512x512 px. CT. Pelvis. 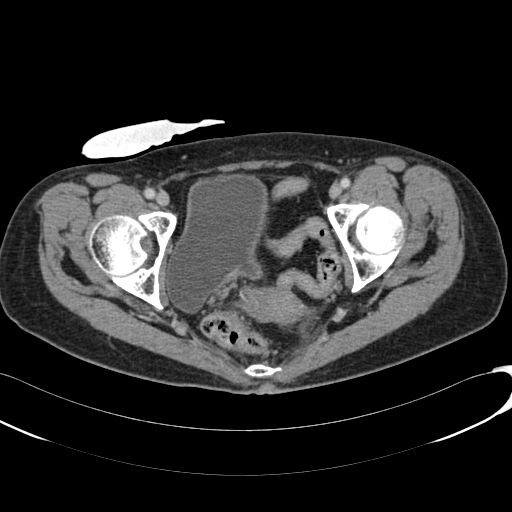

<segmentation>
  <urinary_bladder>[164, 174, 268, 313]</urinary_bladder>
</segmentation>